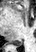 MRI

{"posterior_hippocampus": ["[x1=11, y1=40, x2=22, y2=46]"]}